Image size 512x512; Field of view 370 mm wide, 0.70 mm slice spacing; CT scan slice

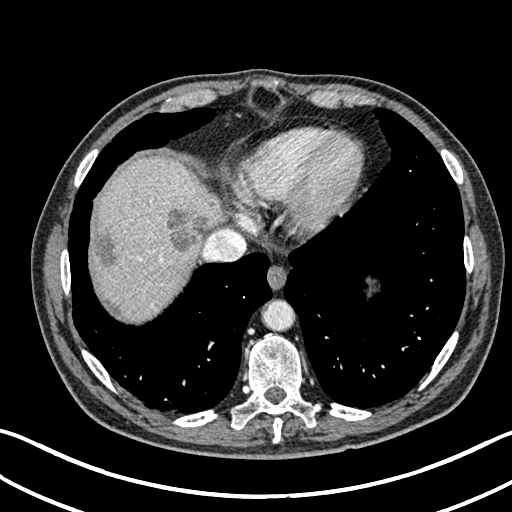 {"focal_liver_lesion": ["[94, 232, 115, 265]", "[166, 209, 206, 228]", "[170, 229, 195, 250]"], "liver": ["[93, 157, 221, 317]"]}